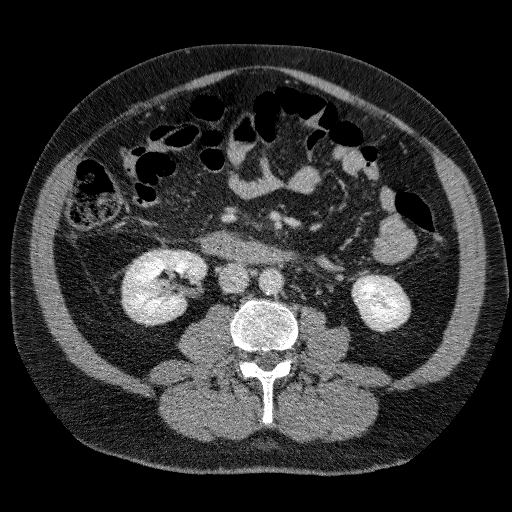

512x512 px; CT

2 kidney regions are bounded by [353, 276, 408, 330], [123, 251, 205, 323].